Slice index 57; Field of view 240x240 mm; Brain; 240x240
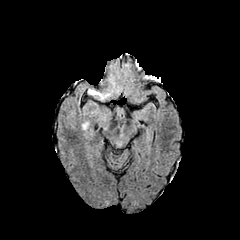
FLAIR MRI.
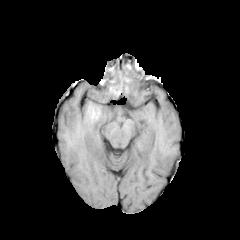
T1-weighted MRI of the same slice.
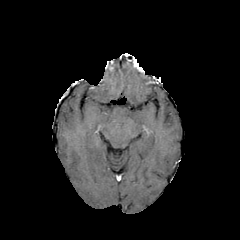
Post-contrast T1-weighted MRI of the same slice.
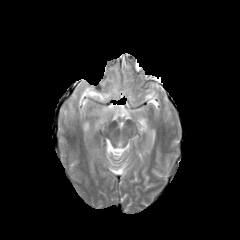
T2-weighted magnetic resonance.
The edema lies within rect(88, 89, 110, 100).